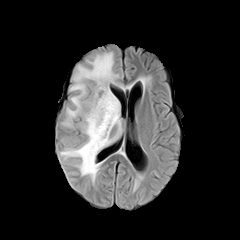
FLAIR MR.
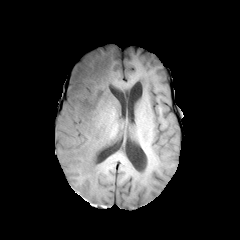
T1-weighted MRI.
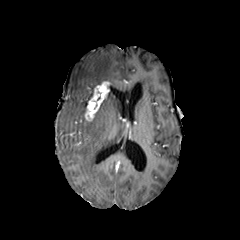
Post-contrast T1-weighted MR image of the same slice.
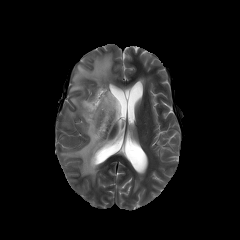
Same slice, T2-weighted MR.
Brain.
The edema is located at bbox(61, 52, 123, 181). The enhancing tumor lies within bbox(84, 81, 109, 120).